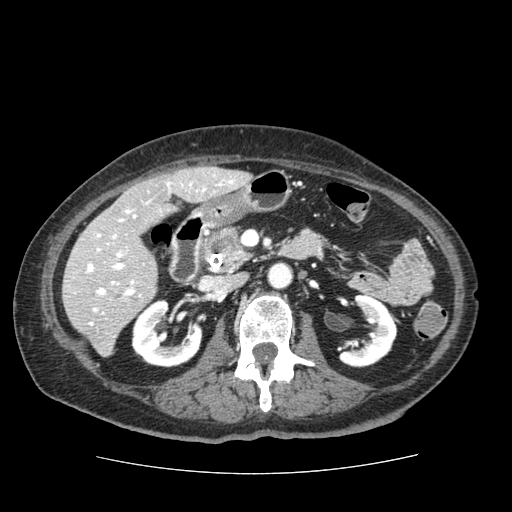 512x512; CT image
* pancreas: 206:228:248:269
* pancreatic tumor: 213:237:236:251